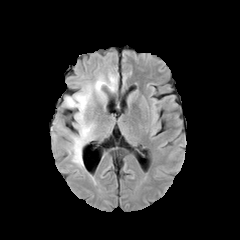
FLAIR MR.
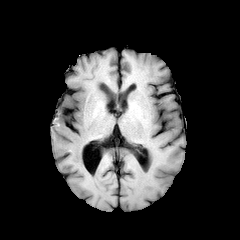
T1-weighted MR image.
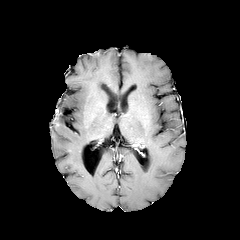
Post-contrast T1-weighted MR of the same slice.
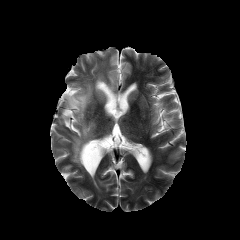
Same slice, T2-weighted MR image.
Head.
2 edema regions appear at [x1=66, y1=72, x2=117, y2=167], [x1=63, y1=98, x2=71, y2=107]. The non-enhancing tumor core is at [x1=66, y1=96, x2=77, y2=107].